CT image | Slice index 54

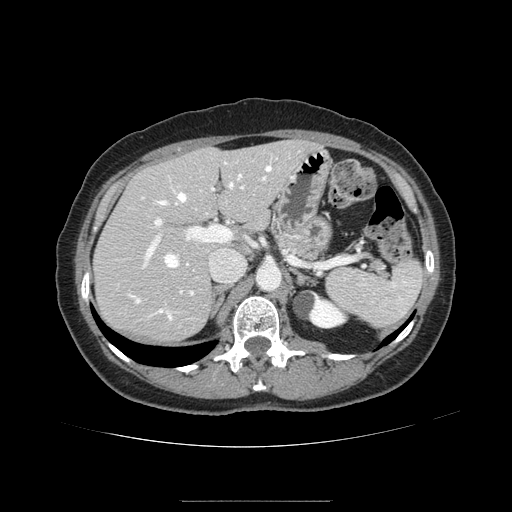

The pancreas is at 271,219,328,261.